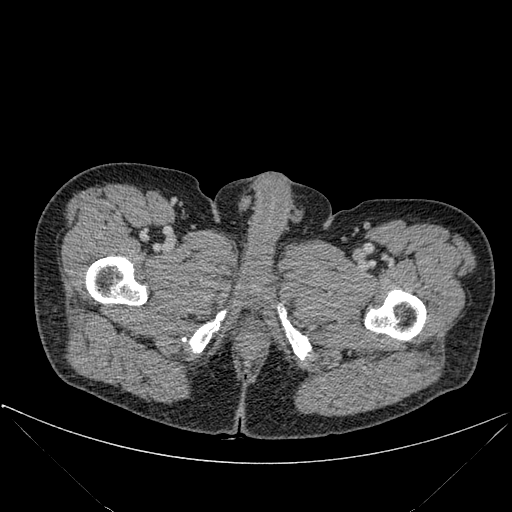
CT image. Image size 512x512. • bone: rect(189, 310, 225, 352); rect(86, 256, 147, 305); rect(365, 290, 426, 340); rect(278, 307, 311, 359)